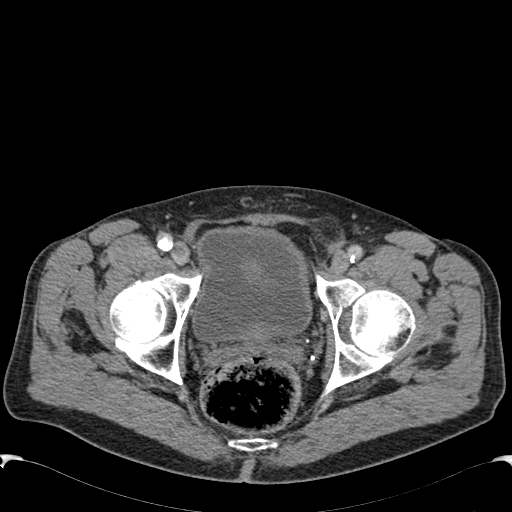

CT

The urinary bladder is at bbox(191, 225, 311, 348).